Field of view 240 mm wide, 1.00 mm slice spacing, Slice 106/155
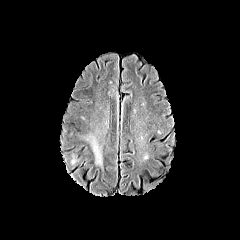
FLAIR MR.
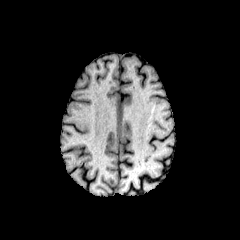
Same slice, T1-weighted magnetic resonance.
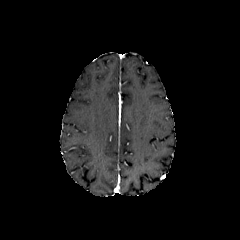
Post-contrast T1-weighted MR image.
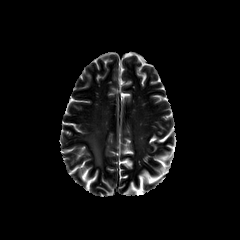
T2-weighted MR of the same slice.
Edema: bbox=[91, 138, 101, 165].